Image size 512x512, CT scan slice, Abdomen 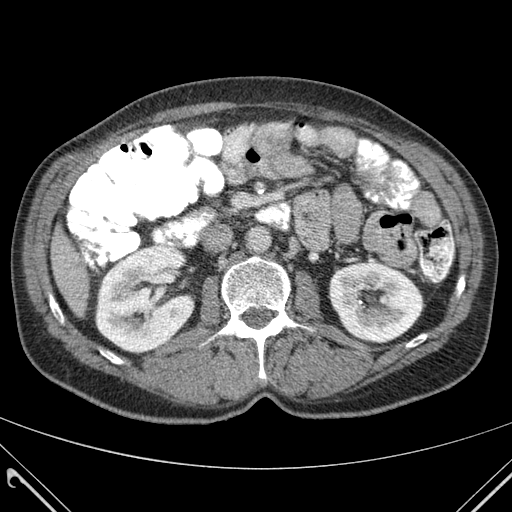

5 bone regions are bounded by x1=457, y1=277, x2=464, y2=293; x1=407, y1=334, x2=426, y2=346; x1=50, y1=295, x2=62, y2=322; x1=218, y1=257, x2=299, y2=378; x1=101, y1=351, x2=121, y2=363. 2 kidney regions appear at x1=97, y1=245, x2=192, y2=351; x1=330, y1=263, x2=421, y2=341. The liver is bounded by x1=51, y1=226, x2=89, y2=312.